Slice 75/155, 240x240 px
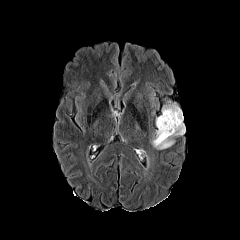
FLAIR magnetic resonance.
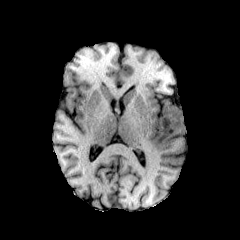
Same slice, T1-weighted MR.
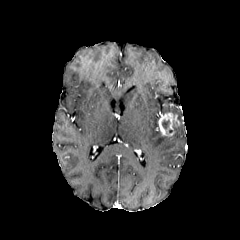
Post-contrast T1-weighted MR image of the same slice.
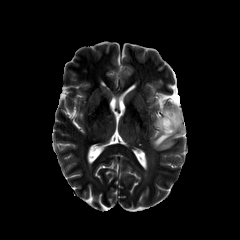
T2-weighted magnetic resonance.
Segmented structures:
• edema: <bbox>149, 101, 185, 151</bbox>
• enhancing tumor: <bbox>157, 113, 179, 137</bbox>